Field of view 240x240 mm
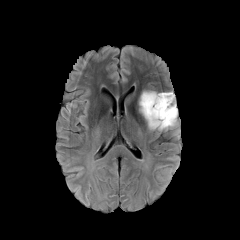
FLAIR MR image.
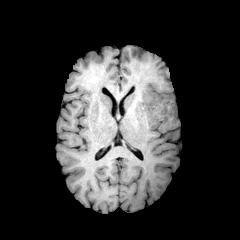
T1-weighted magnetic resonance.
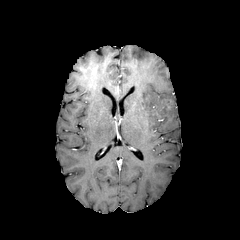
Post-contrast T1-weighted MRI.
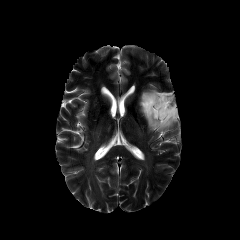
T2-weighted magnetic resonance of the same slice.
{
  "edema": [
    "left=139, top=89, right=177, bottom=132"
  ],
  "non-enhancing_tumor_core": [
    "left=146, top=96, right=175, bottom=123"
  ]
}